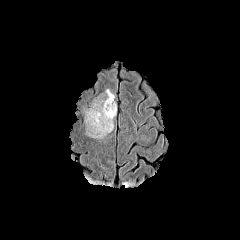
FLAIR MRI.
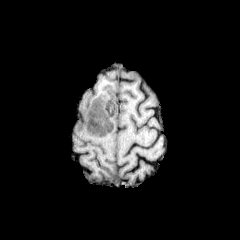
T1-weighted MR image.
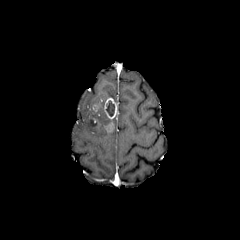
Same slice, post-contrast T1-weighted MR image.
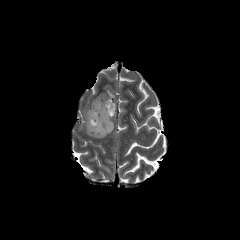
T2-weighted magnetic resonance.
Brain | 240x240 px
3 enhancing tumor regions are located at {"x1": 92, "y1": 102, "x2": 100, "y2": 111}, {"x1": 104, "y1": 98, "x2": 117, "y2": 119}, {"x1": 104, "y1": 122, "x2": 113, "y2": 132}. 2 non-enhancing tumor core regions appear at {"x1": 106, "y1": 100, "x2": 115, "y2": 116}, {"x1": 89, "y1": 110, "x2": 103, "y2": 125}. 3 edema regions are located at {"x1": 88, "y1": 108, "x2": 109, "y2": 137}, {"x1": 85, "y1": 109, "x2": 93, "y2": 122}, {"x1": 106, "y1": 89, "x2": 114, "y2": 99}.